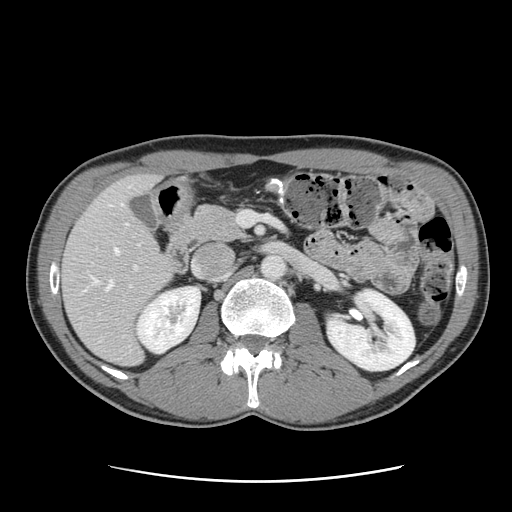

512x512; Liver; CT

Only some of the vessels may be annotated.
Hepatic vessel: bounding box [90,276,97,284], [134,266,136,268], [129,285,131,286], [125,223,127,224], [83,288,86,291], [138,243,139,244], [114,248,118,253], [106,281,112,289].